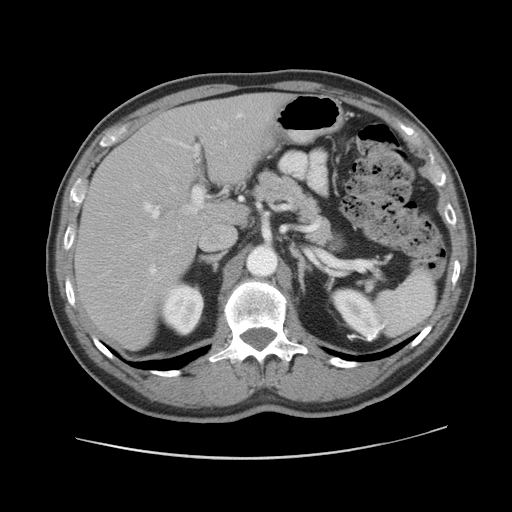

Image size 512x512. Abdomen. CT image.
The pancreas is located at <bbox>250, 168, 337, 251</bbox>.